Slice 44 of 155 | Brain
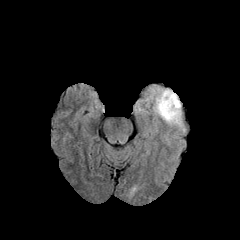
FLAIR MR image.
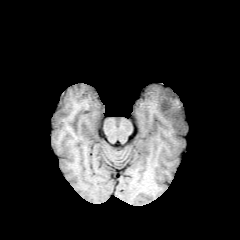
T1-weighted MR of the same slice.
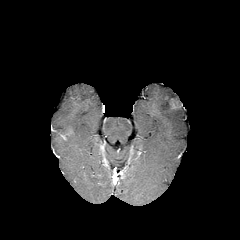
Post-contrast T1-weighted MRI of the same slice.
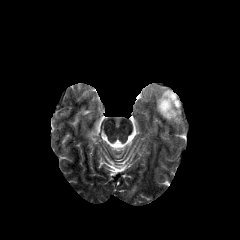
Same slice, T2-weighted magnetic resonance.
The edema appears at 135,85,186,140.